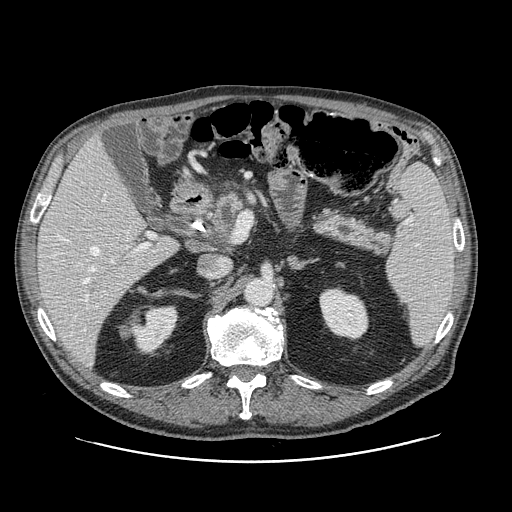

512x512 px; CT scan slice

Pancreas — 206,194,242,245; 316,215,390,253.